Slice 50 of 155. Head.
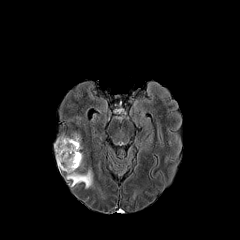
FLAIR MR image.
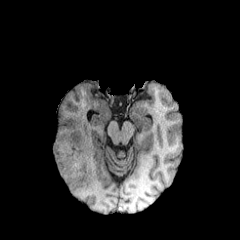
Same slice, T1-weighted MR image.
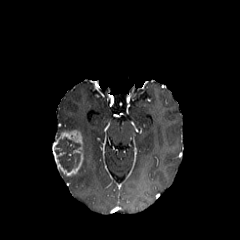
Post-contrast T1-weighted MRI.
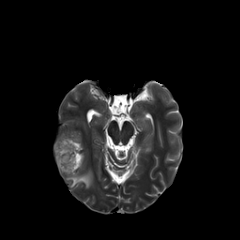
T2-weighted MR image.
Non-enhancing tumor core = {"x1": 55, "y1": 136, "x2": 82, "y2": 172}.
Edema = {"x1": 67, "y1": 171, "x2": 93, "y2": 188}.
Enhancing tumor = {"x1": 53, "y1": 131, "x2": 83, "y2": 175}.